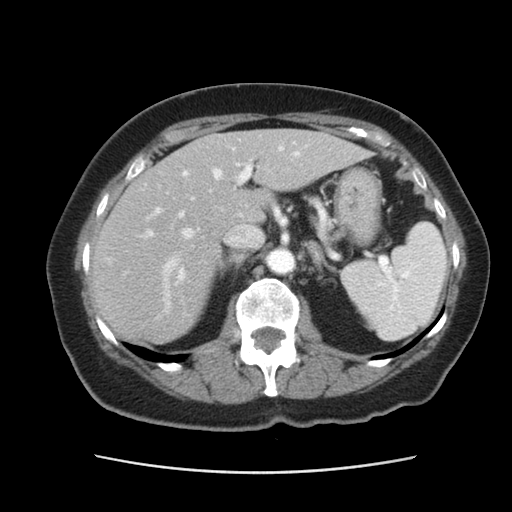 Liver, Image size 512x512, CT scan slice
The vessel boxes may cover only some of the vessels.
Hepatic vessel: 183:229:191:238, 225:219:264:246, 214:170:221:178, 237:163:251:183, 151:208:160:216, 163:259:178:309, 179:270:183:280, 184:171:187:175, 179:212:184:216.